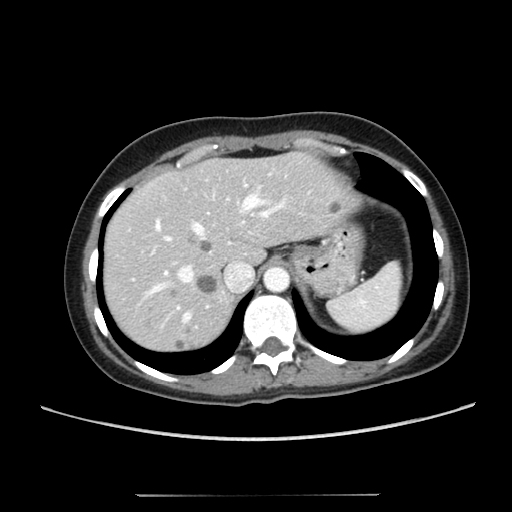

CT | 512x512
Liver: left=104, top=151, right=363, bottom=351.
Liver lesion: left=187, top=234, right=195, bottom=243; left=173, top=339, right=185, bottom=350; left=195, top=274, right=217, bottom=294; left=169, top=289, right=177, bottom=297; left=142, top=318, right=151, bottom=329; left=329, top=200, right=341, bottom=214; left=197, top=239, right=213, bottom=254.